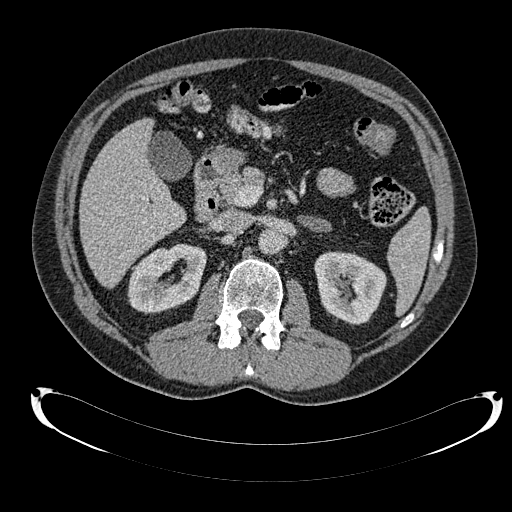 Liver, CT slice
- kidney: <box>315,252,385,323</box>, <box>129,244,205,312</box>
- liver: <box>79,120,185,286</box>